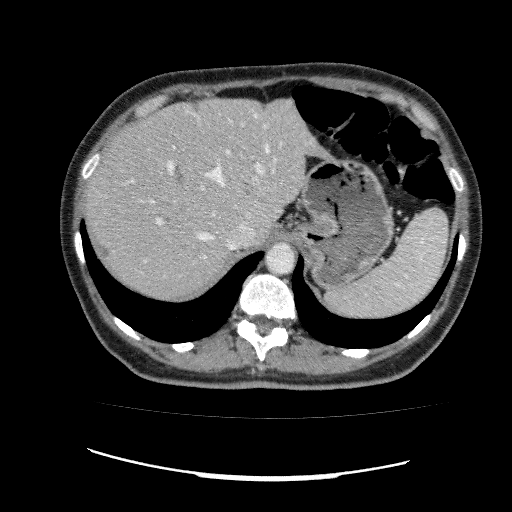
CT
The liver is bounded by region(84, 97, 333, 300). The focal liver lesion is located at region(99, 245, 108, 257).